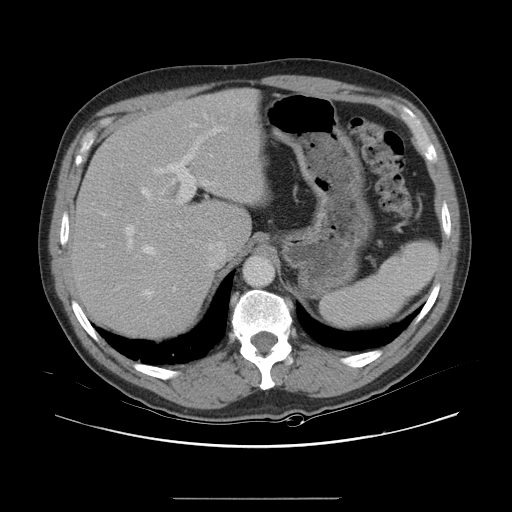
Liver; CT image

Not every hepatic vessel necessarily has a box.
The largest 15 hepatic vessel regions (of 17) are bounded by region(192, 124, 197, 127); region(100, 244, 103, 247); region(172, 288, 175, 291); region(142, 245, 155, 254); region(143, 290, 152, 298); region(221, 109, 223, 111); region(169, 180, 172, 185); region(100, 212, 106, 216); region(124, 226, 134, 249); region(141, 188, 150, 198); region(159, 190, 168, 206); region(194, 127, 227, 147); region(203, 114, 206, 117); region(202, 181, 208, 186); region(155, 168, 165, 173).